CT scan slice
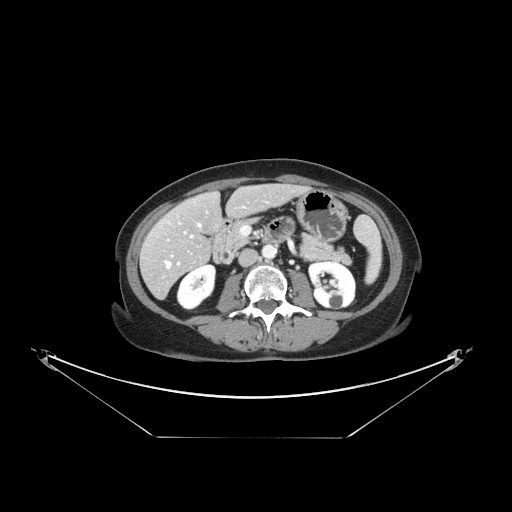 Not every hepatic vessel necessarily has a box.
Hepatic vessel at 198:224:200:226.